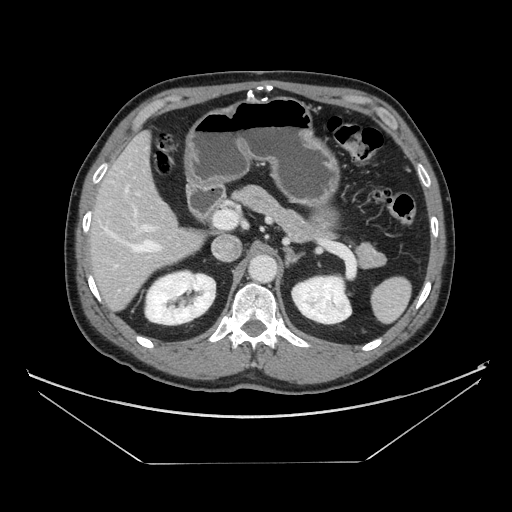 CT; 512x512 px
<segmentation>
  <pancreas>(231, 185, 315, 242), (354, 243, 385, 268)</pancreas>
</segmentation>